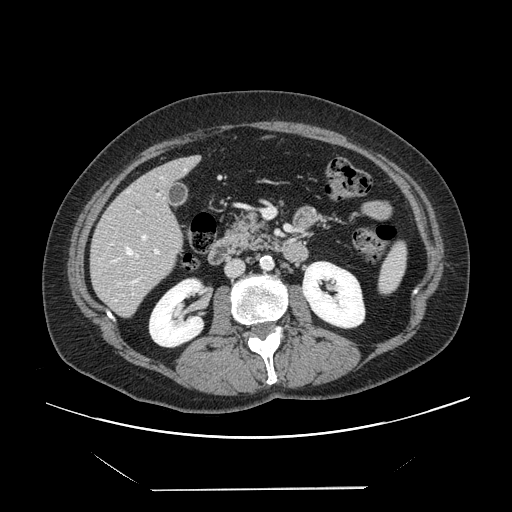
Abdomen | CT scan slice
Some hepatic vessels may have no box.
Hepatic vessel: bounding box [118, 282, 124, 284], [157, 193, 160, 196], [99, 258, 101, 261], [109, 258, 120, 263], [110, 243, 113, 245], [141, 233, 147, 242], [125, 245, 138, 258], [127, 276, 142, 285], [137, 211, 139, 212], [154, 247, 159, 255].